CT image. Field of view 472x472 mm.

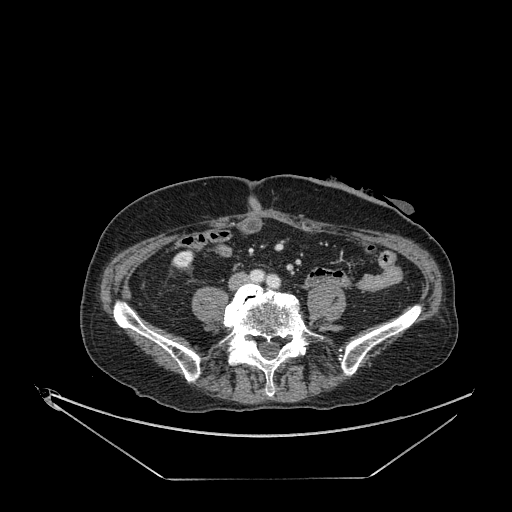

Kidney: region(173, 251, 192, 267).